512x512 px, CT image
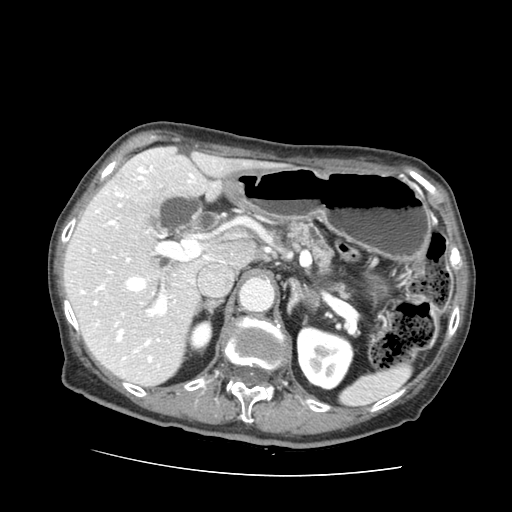

Findings:
* pancreas: 284,220,337,282